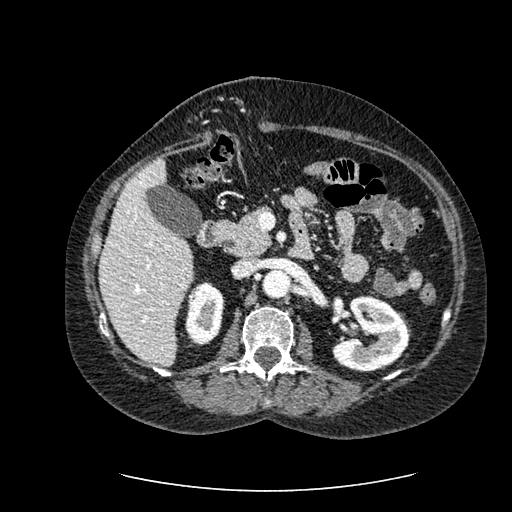 Computed tomography. Image size 512x512.
Kidney — (x1=333, y1=297, x2=408, y2=370), (x1=186, y1=283, x2=223, y2=343).
Liver — (x1=99, y1=157, x2=192, y2=364).